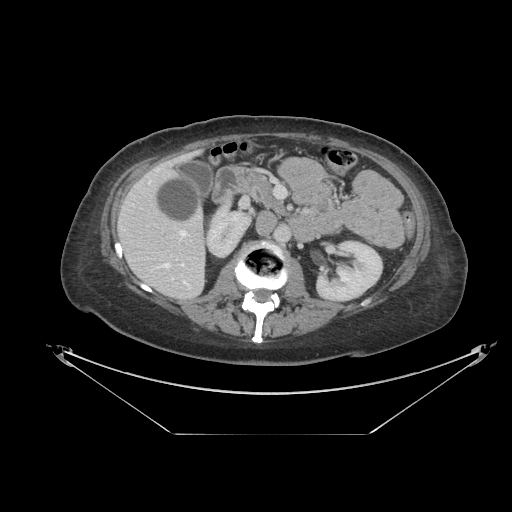
Computed tomography, Abdomen
<segmentation>
  <pancreas>bbox(251, 180, 285, 214)</pancreas>
</segmentation>